Brain
FLAIR magnetic resonance.
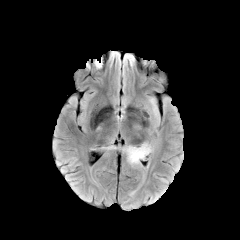
T1-weighted MRI.
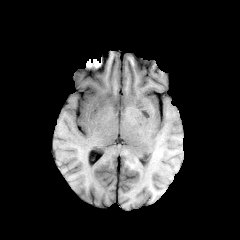
Post-contrast T1-weighted MR image.
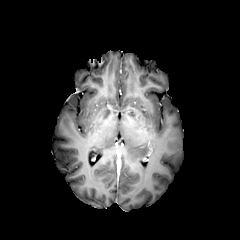
T2-weighted magnetic resonance.
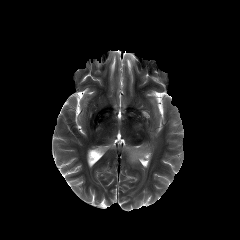
Edema: (146,97,160,123), (122,142,154,164).